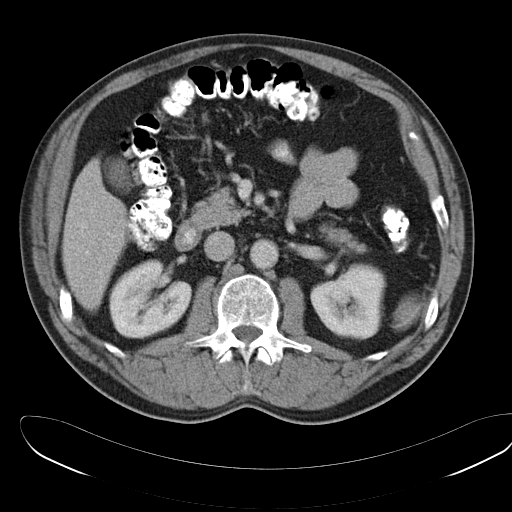
CT image | 512x512 px

spleen:
  - bbox=[395, 294, 423, 324]